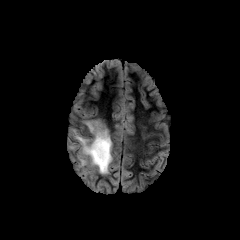
FLAIR magnetic resonance.
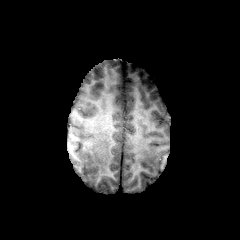
T1-weighted MR of the same slice.
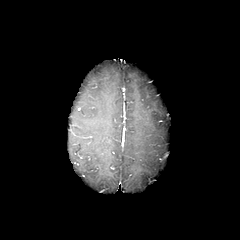
Post-contrast T1-weighted MR.
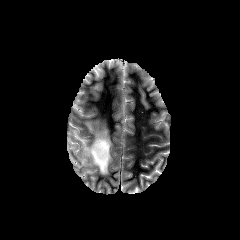
T2-weighted magnetic resonance.
Segmented structures:
- edema: <bbox>73, 129, 113, 173</bbox>